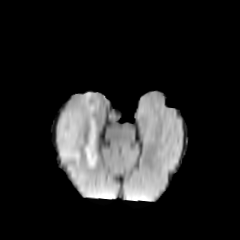
FLAIR magnetic resonance.
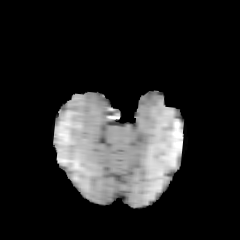
T1-weighted MR of the same slice.
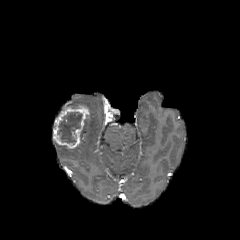
Post-contrast T1-weighted magnetic resonance of the same slice.
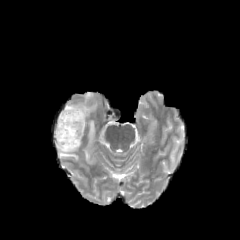
T2-weighted MRI of the same slice.
Head
Enhancing tumor at bbox(52, 105, 89, 148).
Edema at bbox(67, 93, 97, 167); bbox(57, 142, 80, 160).
Non-enhancing tumor core at bbox(57, 111, 82, 143).